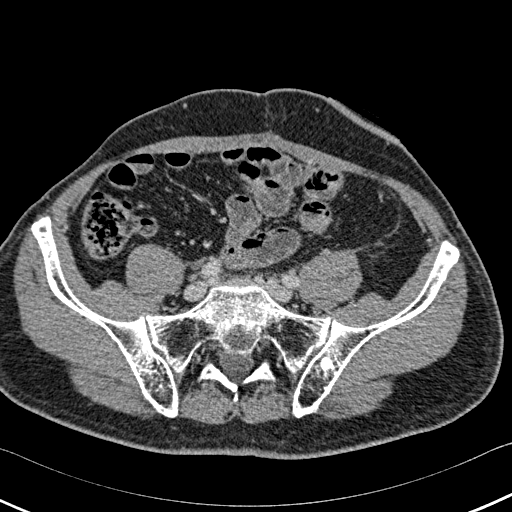 Image size 512x512 | CT
Bone = (x1=243, y1=362, x2=274, y2=382), (x1=31, y1=217, x2=458, y2=417), (x1=200, y1=364, x2=237, y2=401).